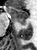

MR
- anterior hippocampus: (8,7,28,23)
- posterior hippocampus: (22,24,25,24)